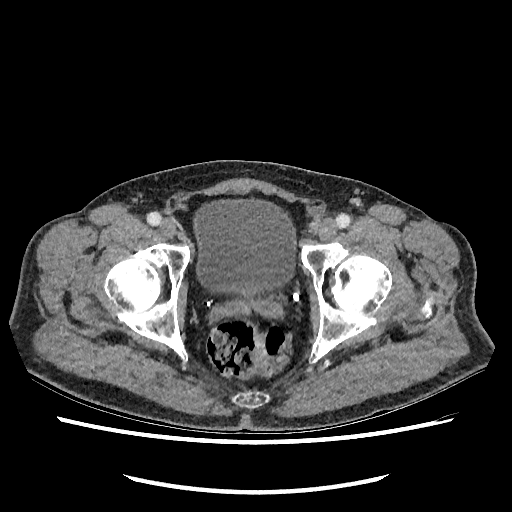 Pelvis. CT. urinary bladder: x1=193 y1=198 x2=296 y2=299